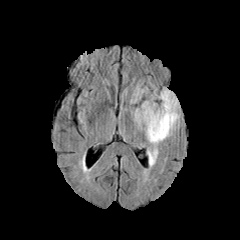
FLAIR MRI.
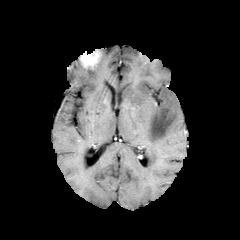
Same slice, T1-weighted MR.
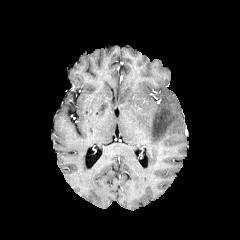
Same slice, post-contrast T1-weighted MR image.
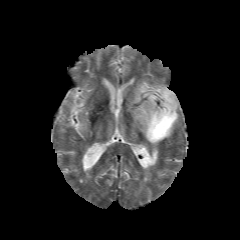
T2-weighted MR.
Brain
2 edema regions appear at (134, 86, 180, 143), (131, 83, 149, 103).